Image size 512x512, Field of view 387 mm wide, 0.80 mm slice spacing, CT image, Abdomen

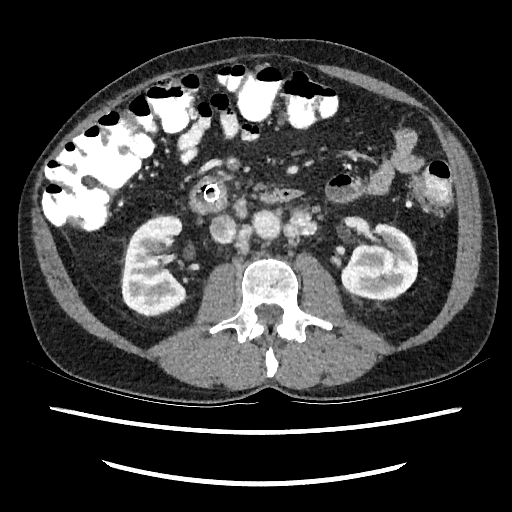

2 kidney regions are located at x1=122, y1=217, x2=188, y2=314; x1=342, y1=225, x2=417, y2=298.